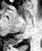
Hippocampus; MRI
posterior hippocampus: bbox=[6, 39, 15, 43]